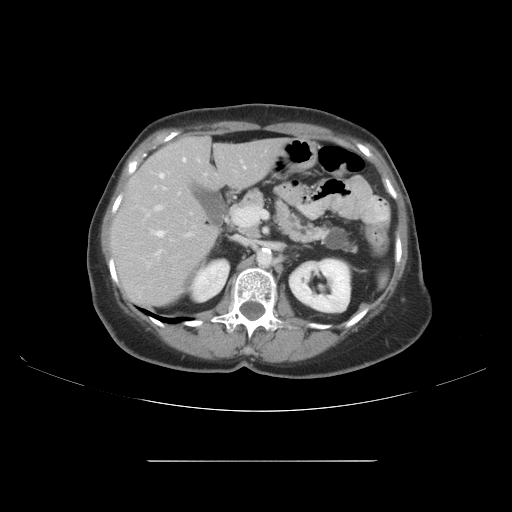 512x512 px | CT slice
pancreatic tumor: <bbox>327, 228, 351, 249</bbox> | pancreas: <bbox>239, 189, 355, 251</bbox>, <bbox>237, 223, 260, 238</bbox>